Abdomen; CT scan slice; Slice index 22 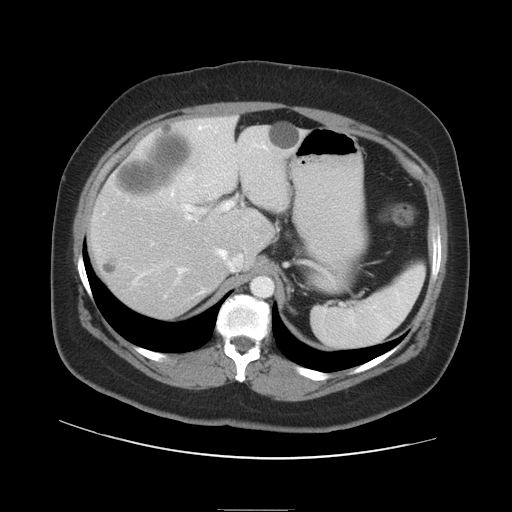
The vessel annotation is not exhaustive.
Findings:
• hepatic vessel: [x1=184, y1=205, x2=194, y2=219], [x1=179, y1=269, x2=182, y2=272], [x1=222, y1=202, x2=232, y2=209], [x1=215, y1=248, x2=242, y2=270]